Slice index 17; MRI slice

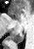 Segmented structures:
- posterior hippocampus: 10, 32, 25, 43